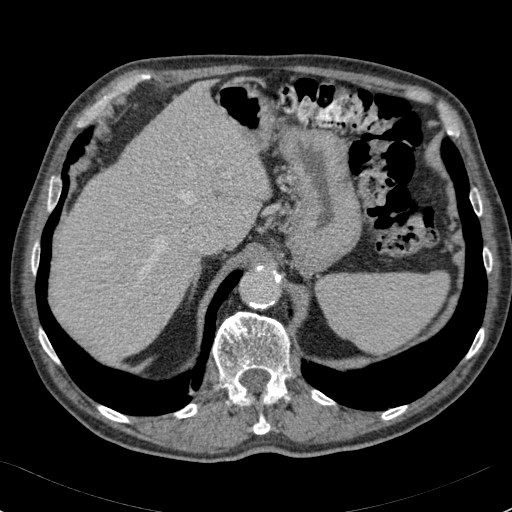

CT scan slice, Image size 512x512
Liver at 57,81,268,357.